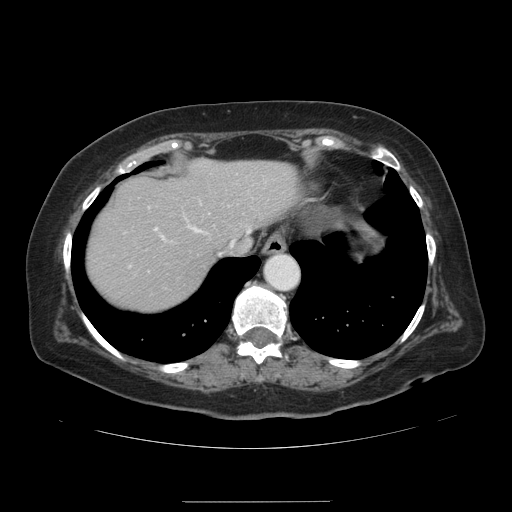
Abdomen; Image size 512x512; CT slice

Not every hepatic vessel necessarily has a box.
Hepatic vessel: x1=161, y1=235, x2=163, y2=238; x1=218, y1=252, x2=220, y2=254; x1=230, y1=242, x2=232, y2=244; x1=247, y1=229, x2=248, y2=231; x1=154, y1=227, x2=156, y2=230; x1=188, y1=225, x2=198, y2=231.